FLAIR MRI.
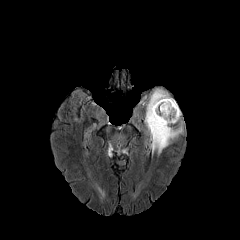
T1-weighted magnetic resonance.
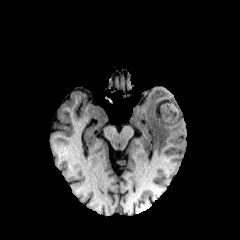
Post-contrast T1-weighted magnetic resonance.
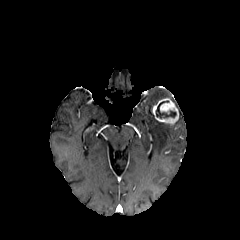
T2-weighted MRI.
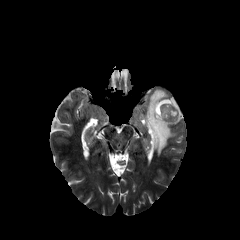
240x240 px
<segmentation>
  <non-enhancing_tumor_core>156, 101, 176, 118</non-enhancing_tumor_core>
  <enhancing_tumor>151, 98, 179, 125</enhancing_tumor>
  <edema>143, 89, 182, 156</edema>
</segmentation>